CT scan slice. Image size 512x512.
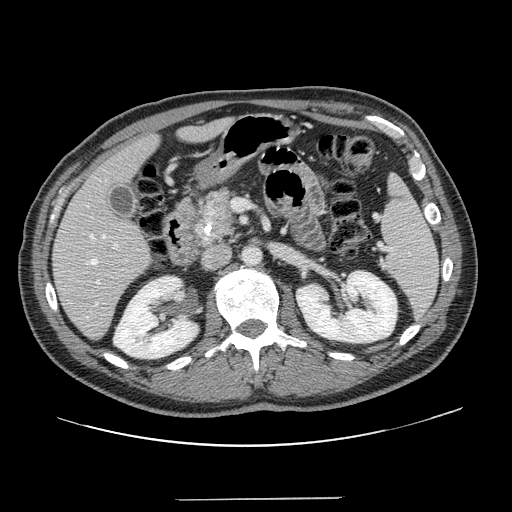 Pancreatic tumor — rect(197, 196, 234, 245).
Pancreas — rect(176, 184, 242, 249).